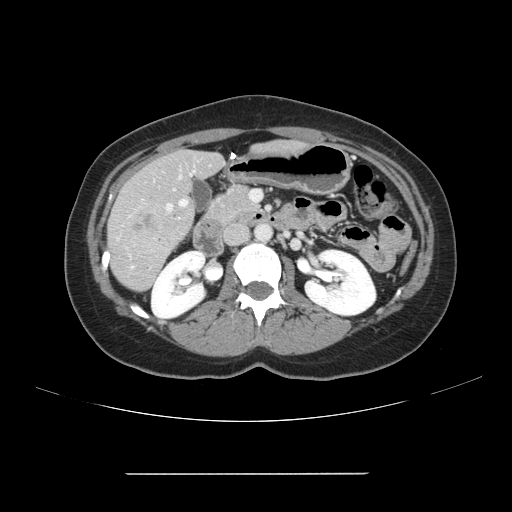 Abdomen; CT image
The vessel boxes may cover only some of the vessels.
<segmentation>
  <liver_tumor>(left=136, top=213, right=160, bottom=235)</liver_tumor>
  <hepatic_vessel>(left=190, top=171, right=194, bottom=175), (left=131, top=266, right=133, bottom=267), (left=179, top=176, right=180, bottom=178), (left=167, top=204, right=171, bottom=211), (left=179, top=199, right=186, bottom=205)</hepatic_vessel>
</segmentation>